FLAIR MR image.
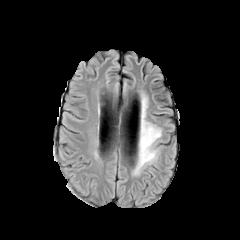
T1-weighted MR image.
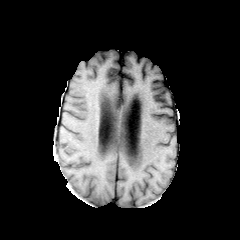
Post-contrast T1-weighted MR image.
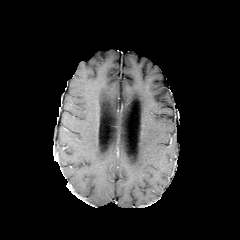
T2-weighted MRI.
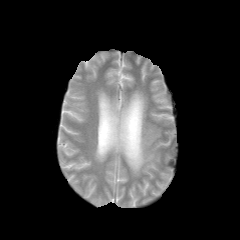
240x240 px
Edema: bounding box region(133, 95, 161, 175).